Brain
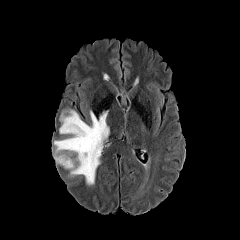
FLAIR MRI.
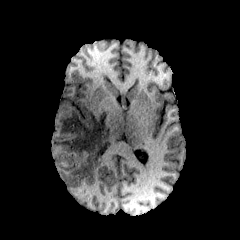
Same slice, T1-weighted MR image.
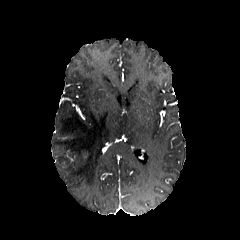
Post-contrast T1-weighted MR.
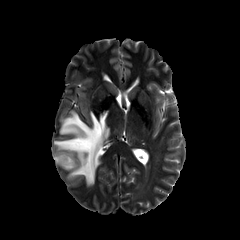
T2-weighted MR image.
* edema: box=[53, 109, 109, 186]